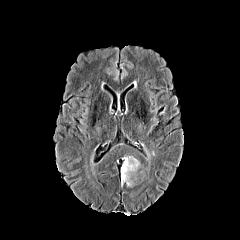
FLAIR MR.
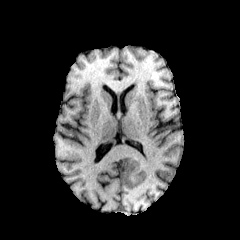
T1-weighted MRI of the same slice.
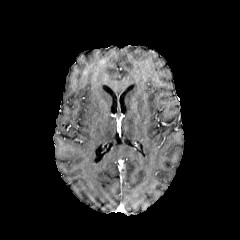
Post-contrast T1-weighted MR image of the same slice.
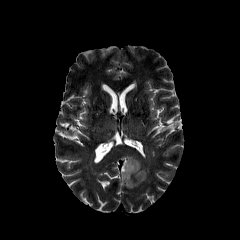
T2-weighted MRI.
240x240. Brain.
The edema lies within (left=121, top=156, right=140, bottom=186). The enhancing tumor appears at (left=120, top=164, right=125, bottom=179).